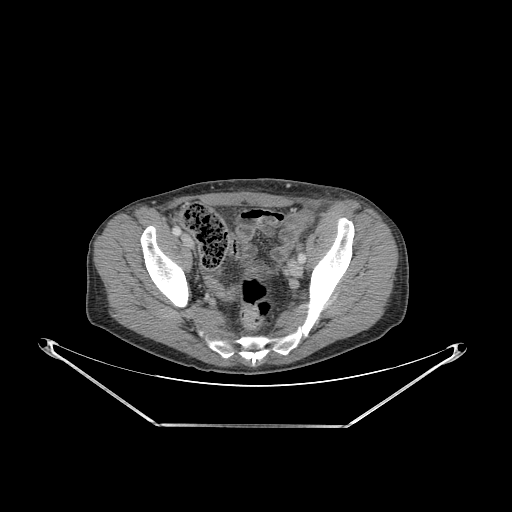

Computed tomography
{"bone": [{"x1": 209, "y1": 341, "x2": 234, "y2": 357}, {"x1": 141, "y1": 226, "x2": 188, "y2": 306}, {"x1": 237, "y1": 218, "x2": 353, "y2": 364}]}